CT scan slice; Field of view 328x328 mm; 512x512 px
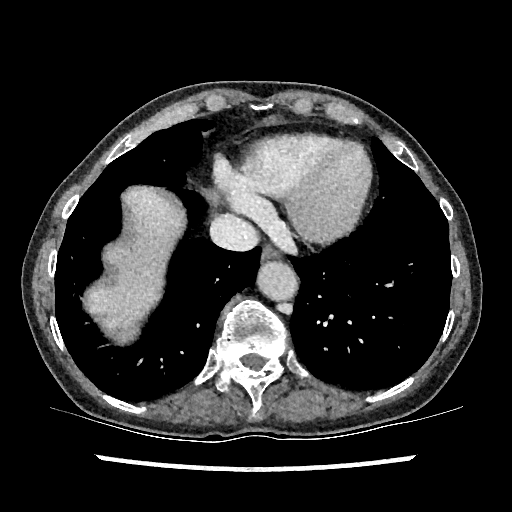 Liver: bbox=[87, 187, 182, 328].